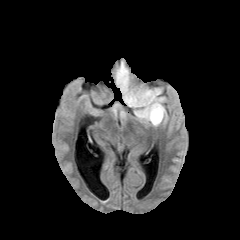
FLAIR MRI.
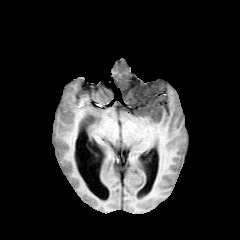
T1-weighted MR image.
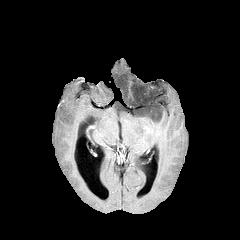
Post-contrast T1-weighted magnetic resonance.
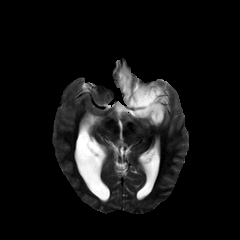
T2-weighted MR.
Head. 240x240 px.
Edema: [112,95,168,127], [114,61,138,108].
Non-enhancing tumor core: [130,83,165,121], [120,70,125,84].